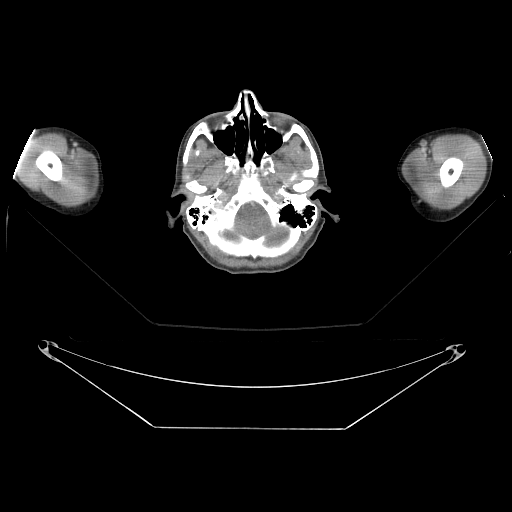
512x512 px. CT.
Bone = bbox=[439, 159, 461, 192]; bbox=[260, 159, 270, 169]; bbox=[185, 161, 315, 258]; bbox=[185, 88, 269, 153]; bbox=[284, 127, 318, 167]; bbox=[187, 184, 199, 193]; bbox=[294, 178, 313, 191]; bbox=[35, 152, 61, 182]; bbox=[225, 159, 236, 170].